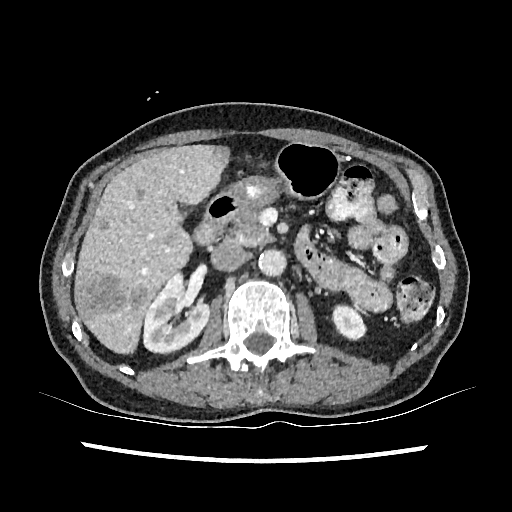 512x512 | CT scan slice
Findings:
• focal liver lesion: 163, 233, 174, 244; 210, 146, 228, 163; 75, 274, 126, 318; 138, 190, 144, 198; 128, 287, 146, 310; 99, 218, 108, 230
• kidney: 144, 271, 209, 352; 333, 306, 364, 338
• liver: 74, 144, 227, 352